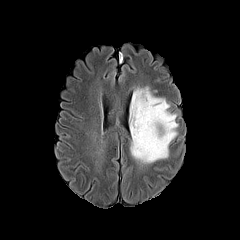
FLAIR MR image.
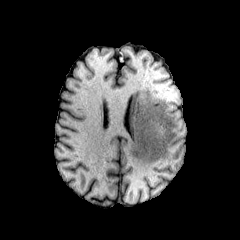
T1-weighted MR image of the same slice.
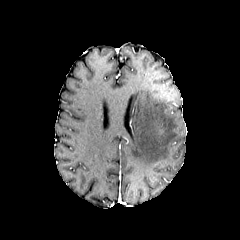
Post-contrast T1-weighted MR image.
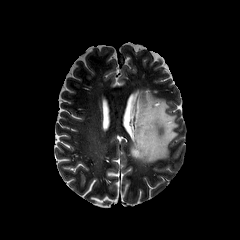
Same slice, T2-weighted MR.
Head
The edema lies within bbox(130, 88, 178, 164).